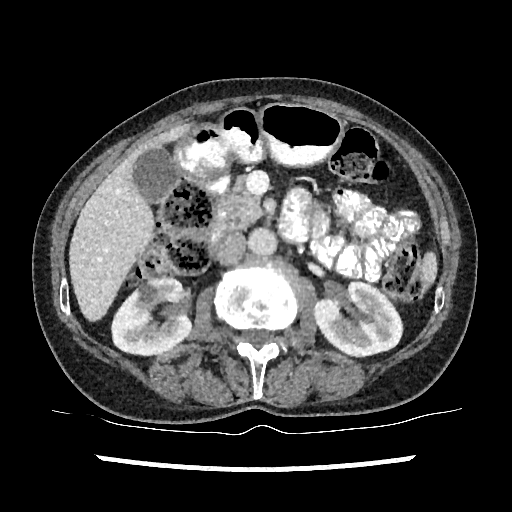
Image size 512x512, Computed tomography, Liver
liver:
  - <bbox>70, 127, 186, 320</bbox>
kidney:
  - <bbox>315, 282, 403, 355</bbox>
  - <bbox>112, 277, 192, 354</bbox>